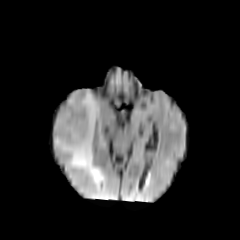
FLAIR MR.
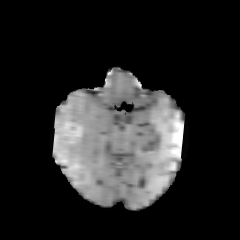
T1-weighted MR.
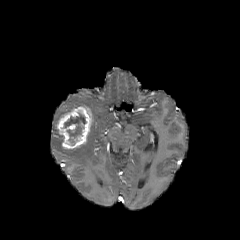
Same slice, post-contrast T1-weighted MRI.
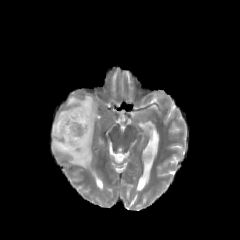
T2-weighted MRI.
Head. 240x240.
Enhancing tumor: <bbox>56, 104, 93, 149</bbox>.
Edema: <bbox>53, 90, 99, 182</bbox>.
Non-enhancing tumor core: <bbox>63, 113, 86, 145</bbox>.